512x512 | CT | Liver

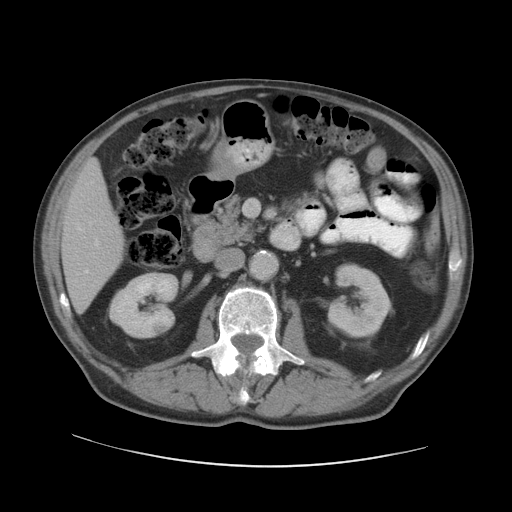 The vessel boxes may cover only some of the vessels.
* hepatic vessel: bbox=[94, 238, 98, 248]; bbox=[76, 223, 84, 231]; bbox=[85, 270, 87, 271]; bbox=[89, 221, 94, 225]; bbox=[66, 228, 69, 229]